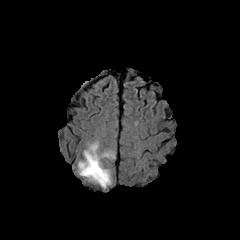
FLAIR magnetic resonance.
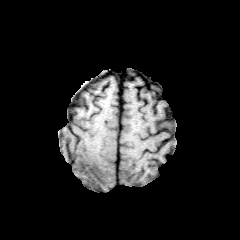
T1-weighted MR image of the same slice.
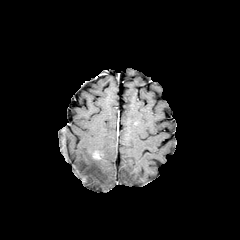
Post-contrast T1-weighted magnetic resonance.
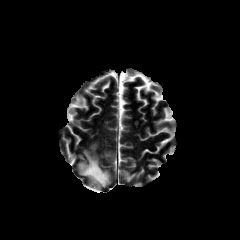
T2-weighted magnetic resonance.
Image size 240x240
Edema at (77, 142, 115, 188).